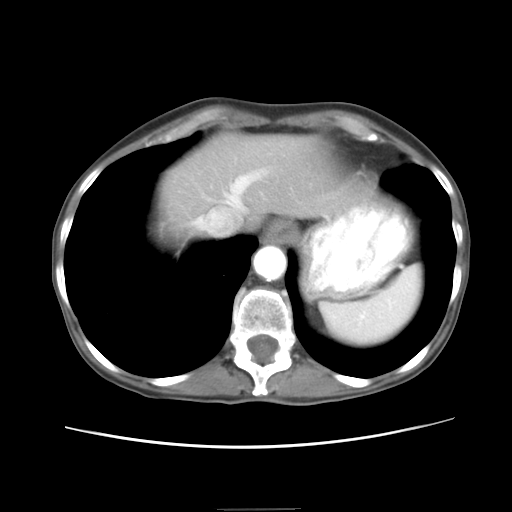 Abdomen | Computed tomography
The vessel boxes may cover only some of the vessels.
2 hepatic vessel regions appear at x1=227, y1=171, x2=261, y2=205; x1=196, y1=221, x2=197, y2=222.